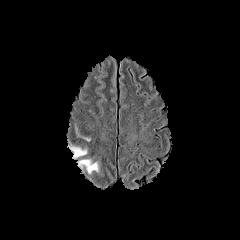
FLAIR MR image.
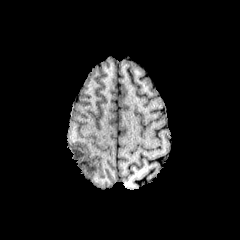
T1-weighted MRI of the same slice.
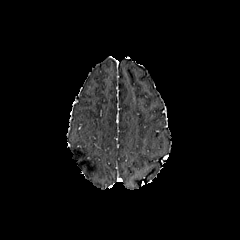
Post-contrast T1-weighted MRI.
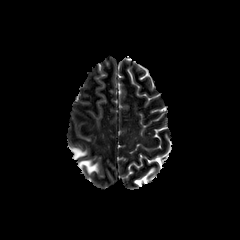
T2-weighted MR of the same slice.
2 edema regions are bounded by bbox=[76, 159, 98, 174]; bbox=[69, 146, 86, 159].